240x240 px | Field of view 240 mm wide, 1.00 mm slice spacing
FLAIR MR image.
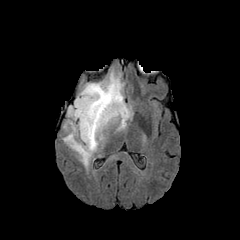
T1-weighted MRI.
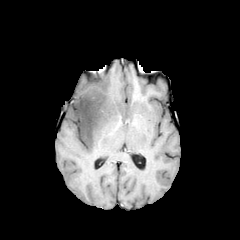
Post-contrast T1-weighted MRI.
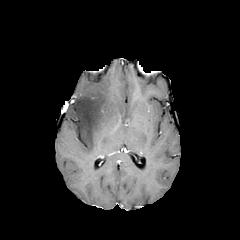
T2-weighted MR.
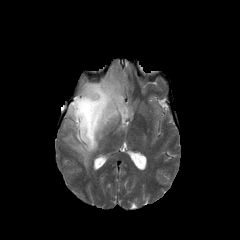
The non-enhancing tumor core appears at {"x1": 68, "y1": 94, "x2": 105, "y2": 145}. The edema lies within {"x1": 63, "y1": 70, "x2": 133, "y2": 168}.